Slice index 12. CT scan slice.

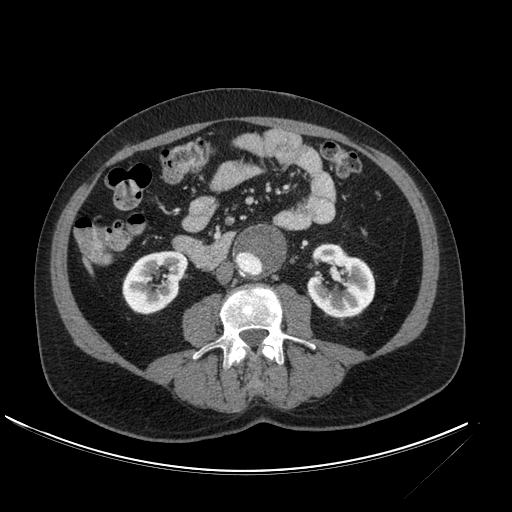

kidney: (123,252,186,312), (308,245,374,316) | liver: (82,254,93,274)